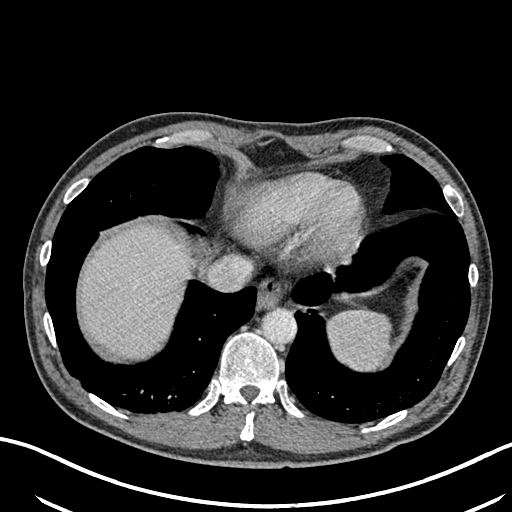

CT scan slice | 512x512 | Liver
• liver: <box>79,225,186,356</box>